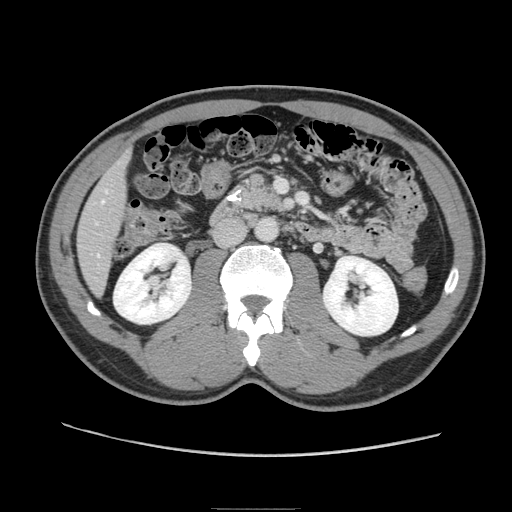

Abdomen, CT slice
The pancreas is bounded by <box>233,173,282,211</box>.